CT scan slice. Image size 512x512.

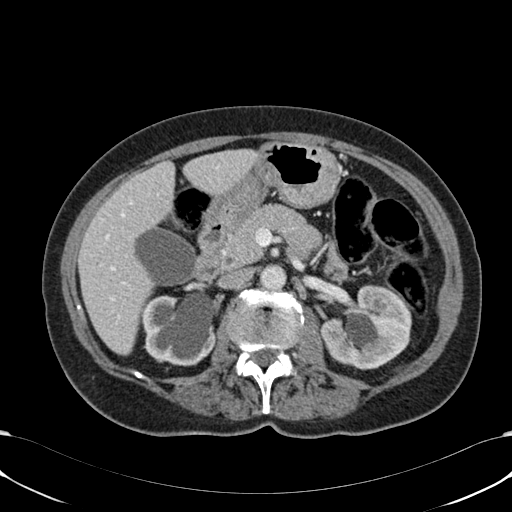
* kidney: [x1=140, y1=295, x2=215, y2=365], [x1=192, y1=281, x2=200, y2=290], [x1=321, y1=286, x2=410, y2=368]
* liver: [x1=78, y1=160, x2=174, y2=354], [x1=184, y1=149, x2=257, y2=194]